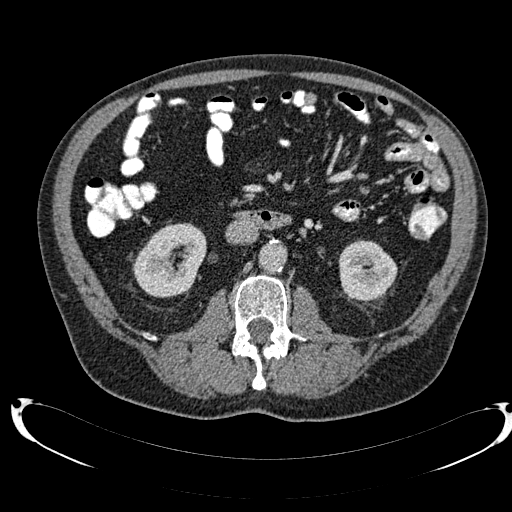

Abdomen; CT slice

2 kidney regions are bounded by l=133, t=223, r=206, b=297; l=339, t=241, r=397, b=301.